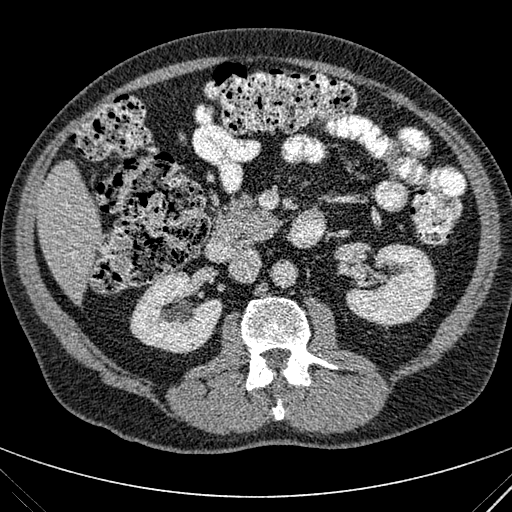
Computed tomography

The liver is at (37,162,100,304). 2 kidney regions are bounded by (339,243,434,325), (131,271,221,353).